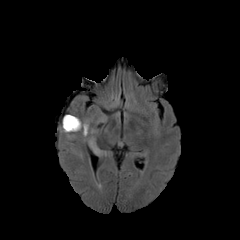
FLAIR MR image.
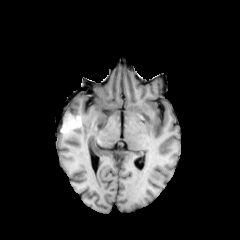
T1-weighted magnetic resonance.
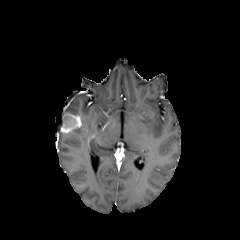
Post-contrast T1-weighted MRI.
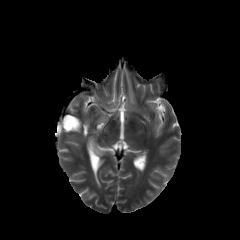
T2-weighted MRI of the same slice.
Brain
{
  "enhancing_tumor": [
    "[61,114,81,132]"
  ],
  "edema": [
    "[62,114,100,152]"
  ]
}